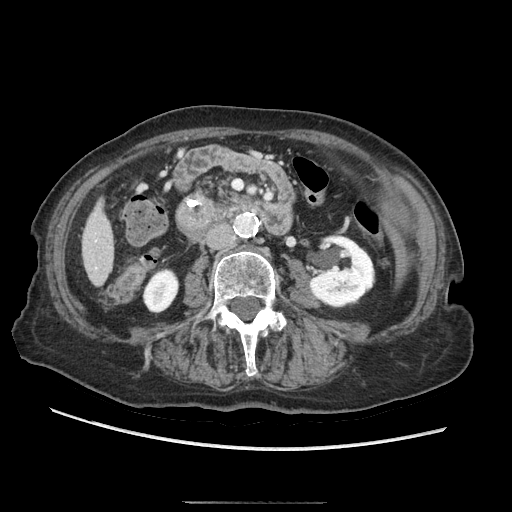

CT, Image size 512x512, Abdomen
pancreas: (199, 178, 231, 205)